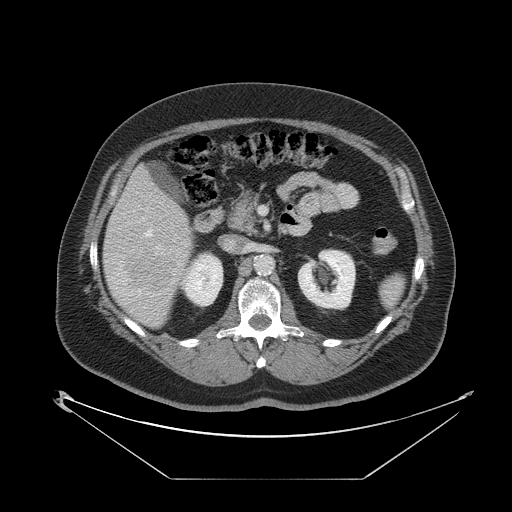 CT scan slice, Liver, 512x512
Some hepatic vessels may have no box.
Liver tumor: bounding box (129,253,172,291).
Hepatic vessel: bounding box (142,217,144,220), (157,245,163,250), (145,229,152,236).